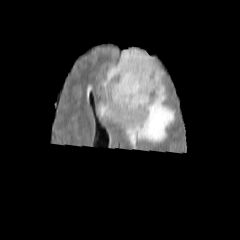
FLAIR MR.
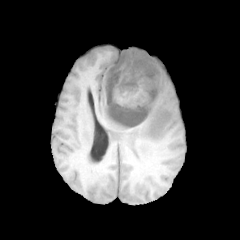
T1-weighted MR.
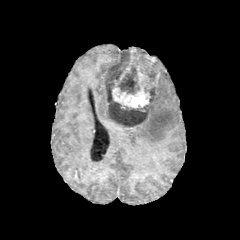
Post-contrast T1-weighted MR.
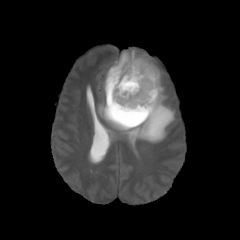
T2-weighted MR image.
Brain
Enhancing tumor = box(112, 65, 157, 108).
Edema = box(106, 69, 123, 74); box(99, 79, 175, 153).
Non-enhancing tumor core = box(103, 51, 160, 127).